Image size 240x240. Slice 73 of 155.
FLAIR magnetic resonance.
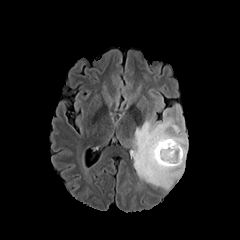
T1-weighted MRI.
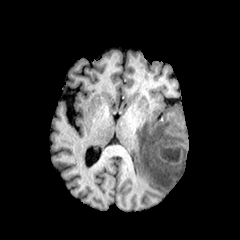
Post-contrast T1-weighted MR image.
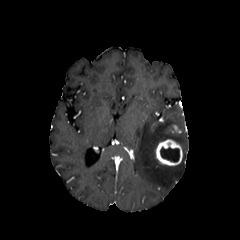
T2-weighted magnetic resonance.
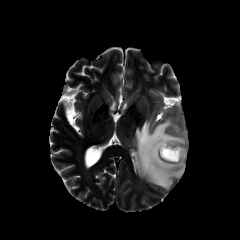
{
  "edema": [
    "(x1=133, y1=117, x2=188, y2=189)"
  ],
  "non-enhancing_tumor_core": [
    "(x1=160, y1=146, x2=180, y2=162)"
  ],
  "enhancing_tumor": [
    "(x1=156, y1=139, x2=182, y2=165)"
  ]
}